FLAIR MR image.
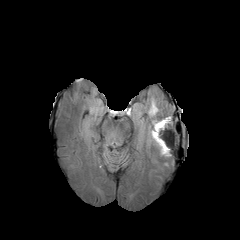
T1-weighted magnetic resonance.
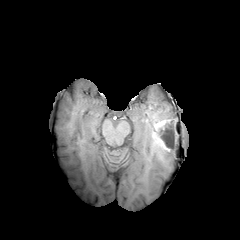
Post-contrast T1-weighted MR image.
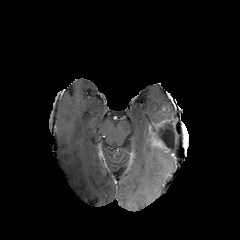
T2-weighted magnetic resonance.
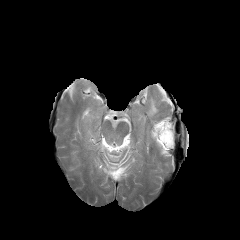
Brain
Findings:
* edema: <box>146,99,172,145</box>, <box>158,146,169,156</box>, <box>101,136,118,158</box>
* non-enhancing tumor core: <box>153,131,170,148</box>
* enhancing tumor: <box>154,139,167,151</box>